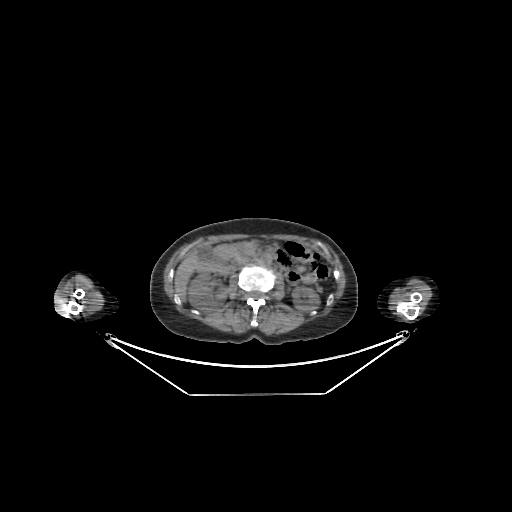
Abdomen; CT slice
Kidney at box=[291, 284, 320, 315]; box=[187, 270, 230, 310].
Liver at box=[175, 252, 211, 298].